CT slice
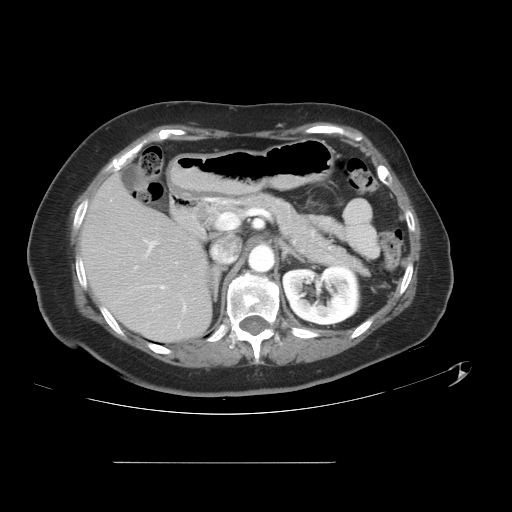
Pancreas = bbox=[190, 194, 369, 274].